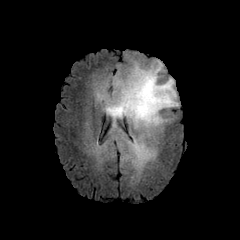
FLAIR MRI.
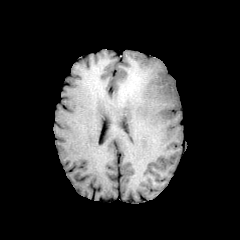
Same slice, T1-weighted MR.
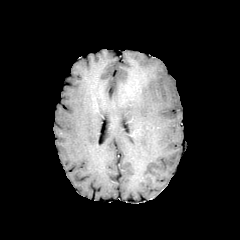
Post-contrast T1-weighted MR image.
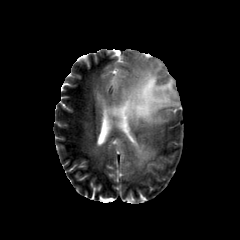
T2-weighted magnetic resonance.
Brain.
The non-enhancing tumor core lies within 119:69:149:106. 2 edema regions are located at 130:136:155:167, 97:60:178:135.